FLAIR MR.
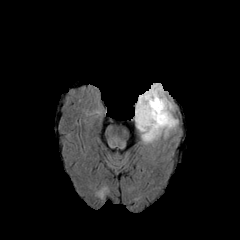
T1-weighted MR image.
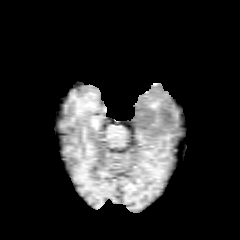
Post-contrast T1-weighted MR.
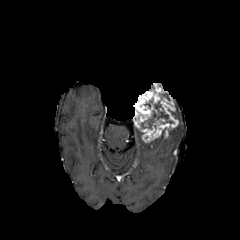
T2-weighted magnetic resonance.
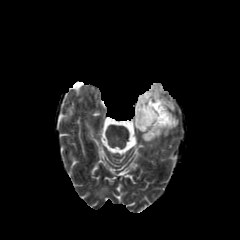
Head
The non-enhancing tumor core is bounded by (left=140, top=98, right=171, bottom=128). The edema appears at (left=137, top=126, right=176, bottom=144). The enhancing tumor is located at (left=134, top=84, right=178, bottom=140).